Abdomen; CT image; Slice 42/145

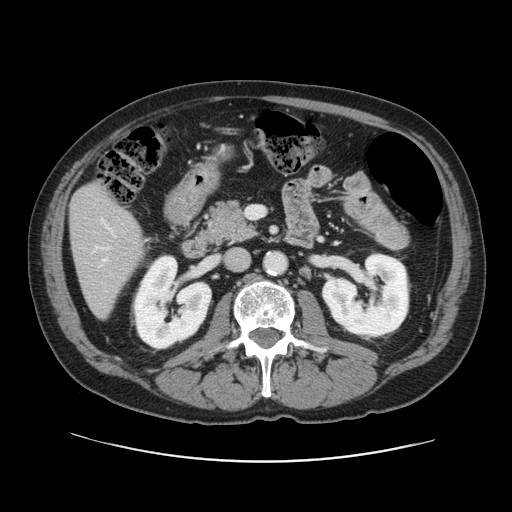

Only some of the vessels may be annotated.
hepatic_vessel:
  - region(102, 247, 108, 248)
  - region(96, 247, 99, 247)
  - region(101, 219, 103, 222)
  - region(103, 259, 106, 261)